Medial temporal lobe; MR image
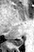
The posterior hippocampus is located at left=10, top=39, right=23, bottom=45.